Lower abdomen, Computed tomography 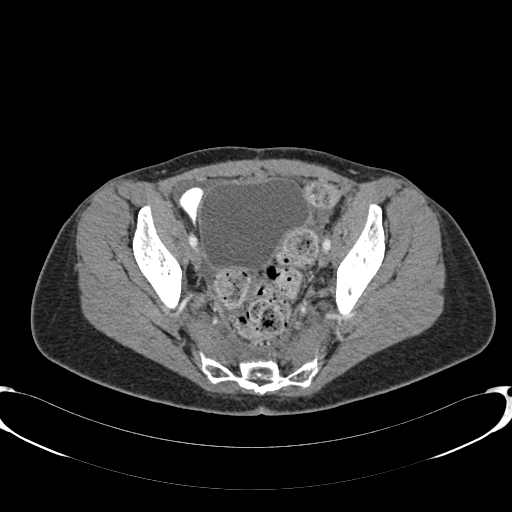 Segmented structures:
• urinary bladder: 201,180,308,268